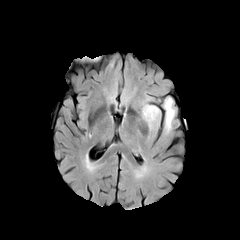
FLAIR MR.
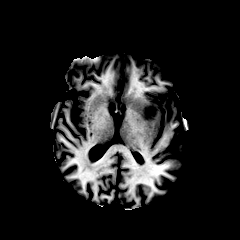
Same slice, T1-weighted magnetic resonance.
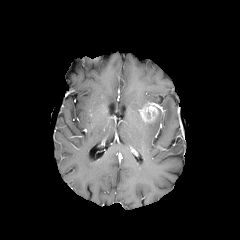
Post-contrast T1-weighted MR.
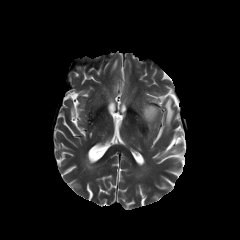
T2-weighted MRI.
Brain
The enhancing tumor lies within box=[141, 105, 157, 120]. The edema lies within box=[164, 97, 174, 131].